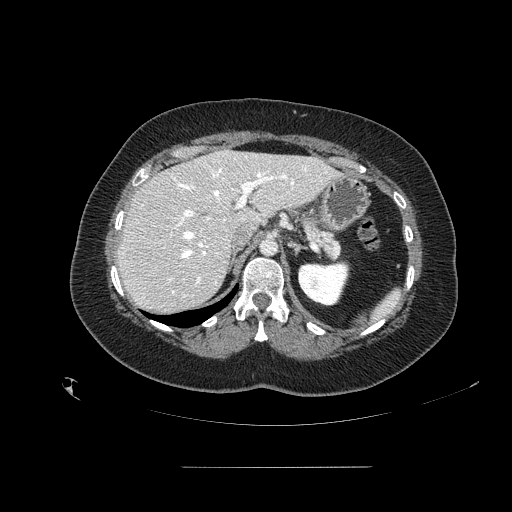
CT slice
pancreas: (left=295, top=211, right=341, bottom=262)